Computed tomography. Image size 512x512.

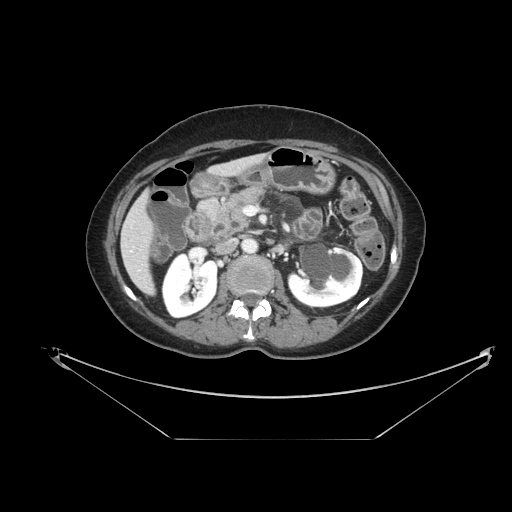

pancreas: <bbox>198, 187, 266, 236</bbox>